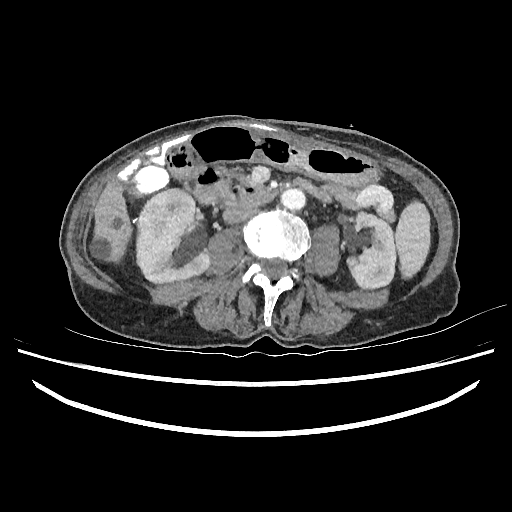
CT scan slice. Liver at box=[93, 179, 130, 262].
Kidney at box=[347, 212, 395, 287]; box=[137, 189, 209, 282].
Hepatic lesion at box=[90, 240, 109, 258].